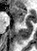
Magnetic resonance. Medial temporal lobe.
posterior hippocampus: bbox(18, 23, 24, 26) | anterior hippocampus: bbox(10, 6, 25, 22)